Magnetic resonance, Field of view 34 mm wide, 1.00 mm slice spacing, Hippocampus, Image size 34x49

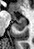

posterior_hippocampus:
  - (left=13, top=21, right=26, bottom=30)
anterior_hippocampus:
  - (left=10, top=12, right=25, bottom=20)